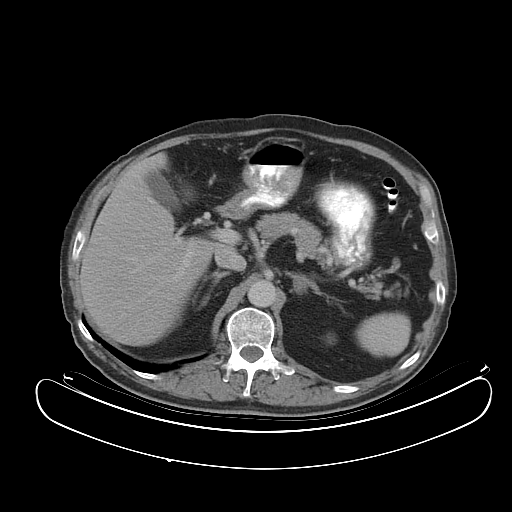

CT image
spleen:
  - bbox=[357, 315, 408, 354]